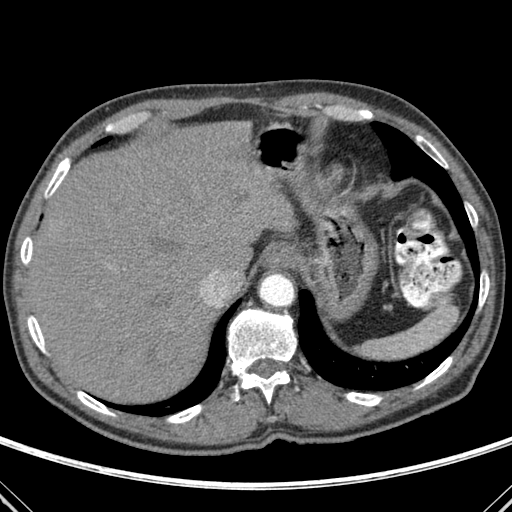

CT; Liver
<segmentation>
  <bone>rect(27, 316, 45, 352); rect(228, 309, 296, 403); rect(45, 158, 69, 196); rect(21, 237, 32, 264); rect(234, 385, 239, 400); rect(418, 357, 452, 387); rect(167, 405, 201, 423); rect(479, 274, 489, 306); rect(465, 203, 477, 226); rect(77, 391, 113, 415); rect(345, 392, 381, 406); rect(416, 135, 447, 167)</bone>
  <liver>rect(28, 120, 294, 404)</liver>
  <lung>rect(372, 122, 476, 276); rect(298, 288, 476, 390); rect(100, 300, 240, 416); rect(94, 137, 110, 146)</lung>
  <hepatic_lesion>rect(233, 188, 249, 204)</hepatic_lesion>
</segmentation>